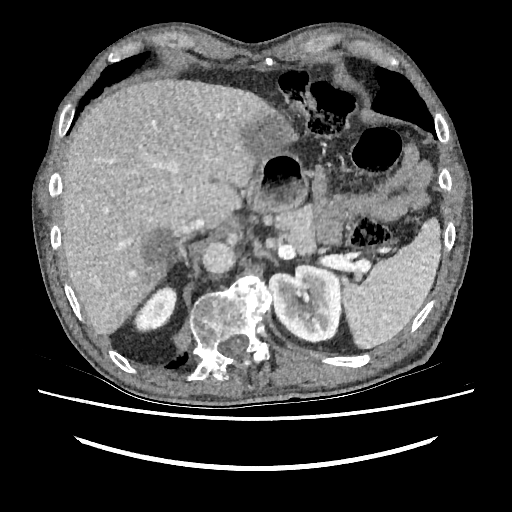

CT

Hepatic lesion = region(240, 115, 290, 155); region(140, 229, 172, 285).
Liver = region(62, 79, 285, 333); region(287, 122, 298, 142).
Kidney = region(269, 265, 340, 341); region(136, 289, 175, 329).